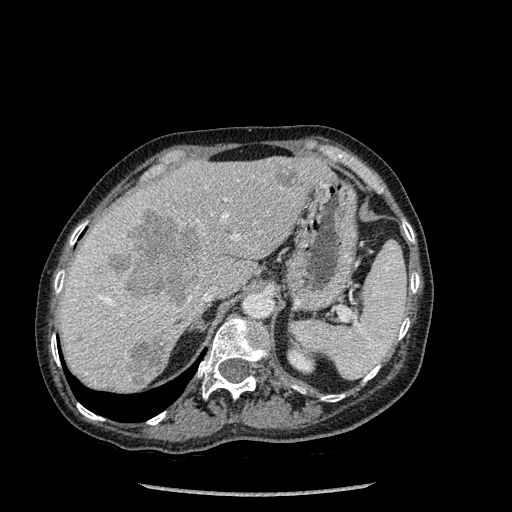

CT image
- liver: region(60, 156, 330, 393)
- hepatic lesion: region(125, 212, 201, 303); region(275, 163, 299, 187); region(123, 339, 164, 384); region(108, 253, 130, 273)
- lung: region(65, 362, 197, 422)
- bone: region(69, 222, 86, 245); region(363, 365, 380, 382); region(397, 318, 409, 339); region(402, 220, 414, 242); region(51, 334, 59, 365); region(198, 317, 270, 399); region(54, 270, 65, 293); region(77, 403, 104, 420); region(321, 394, 344, 401); region(410, 272, 419, 292); region(147, 412, 165, 425)
- kidney: region(289, 350, 311, 371)